CT

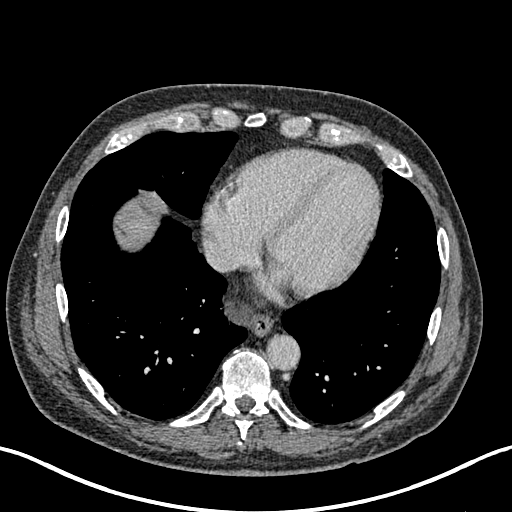 Liver at [115,196,162,249].